Brain, Slice 109/155
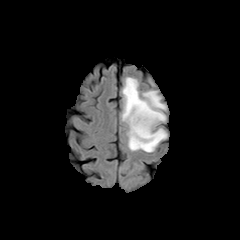
FLAIR MR image.
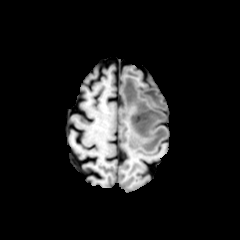
T1-weighted MRI.
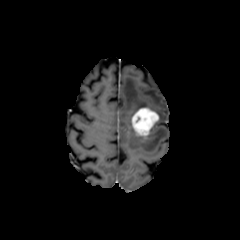
Post-contrast T1-weighted MR of the same slice.
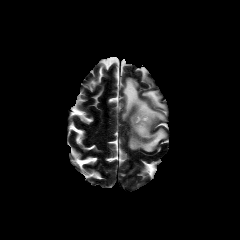
T2-weighted MR image.
edema:
  - l=121, t=77, r=166, b=152
enhancing_tumor:
  - l=131, t=107, r=159, b=138